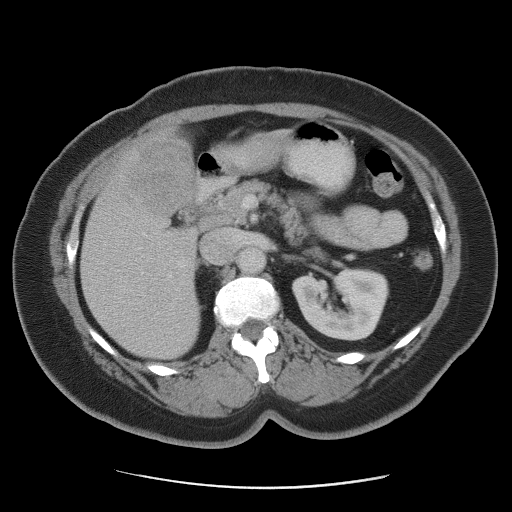

Abdomen, CT
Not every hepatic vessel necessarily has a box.
Liver tumor at left=130, top=143, right=195, bottom=215.